Slice 198/427 | CT scan slice | Liver | 512x512 px

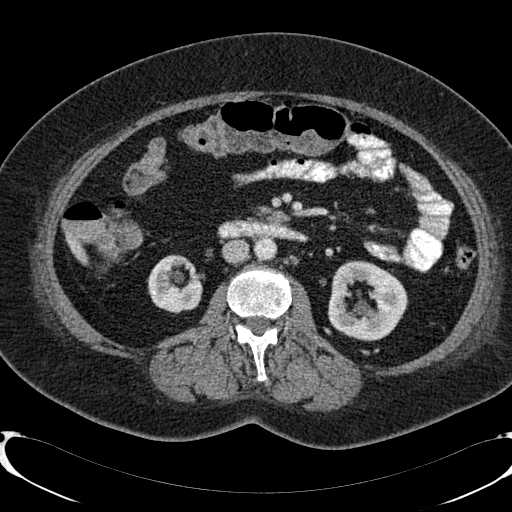
Kidney: l=149, t=257, r=202, b=311; l=328, t=262, r=406, b=339.
Liver: l=66, t=228, r=87, b=264.